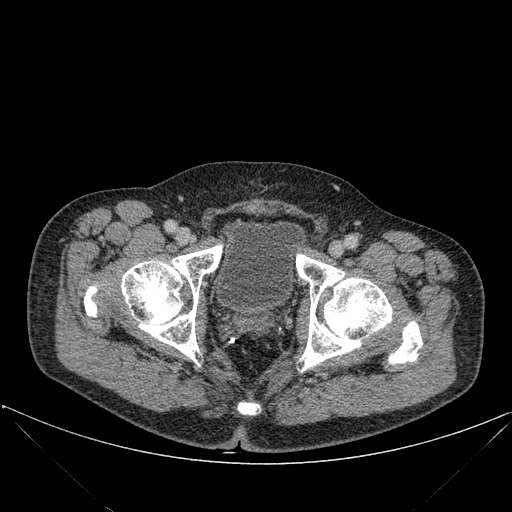

CT image
The urinary bladder is at box=[215, 221, 307, 320]. 5 bone regions appear at box=[121, 245, 222, 365]; box=[296, 254, 392, 371]; box=[389, 321, 422, 363]; box=[238, 402, 259, 414]; box=[84, 286, 96, 316].